CT slice, Slice index 139

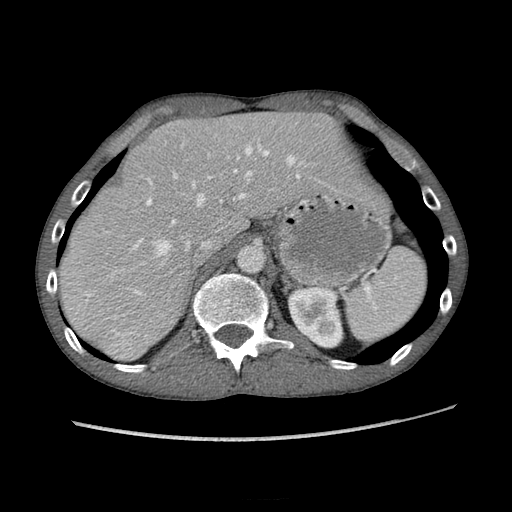
Kidney — [289,288,341,346].
Liver — [58,109,356,356].